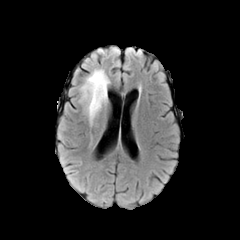
FLAIR magnetic resonance.
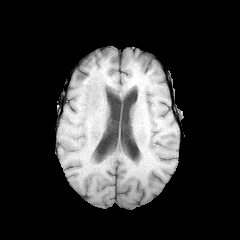
T1-weighted MR of the same slice.
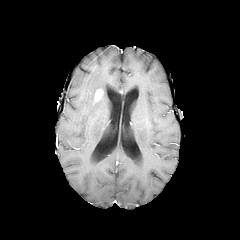
Post-contrast T1-weighted MR of the same slice.
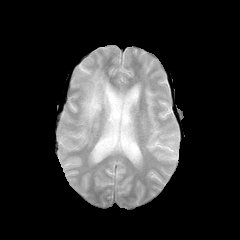
Same slice, T2-weighted MRI.
The edema is located at <bbox>79, 67, 110, 126</bbox>. The enhancing tumor is at <bbox>94, 89, 103, 102</bbox>.